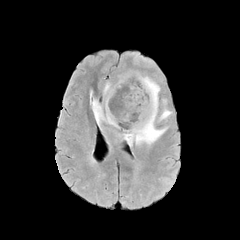
FLAIR magnetic resonance.
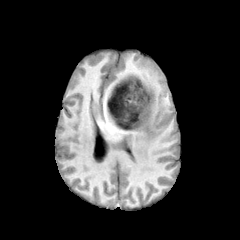
T1-weighted MRI.
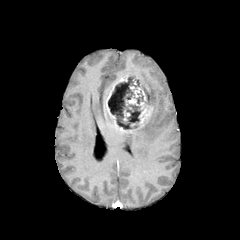
Post-contrast T1-weighted MR.
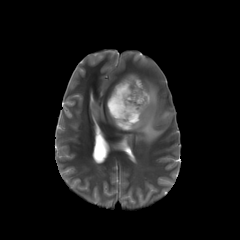
Same slice, T2-weighted magnetic resonance.
Brain
Non-enhancing tumor core: bounding box 107 77 149 129.
Edema: bounding box 123 77 171 146, 90 91 116 130.
Enhancing tumor: bounding box 105 76 128 118, 139 107 148 123.